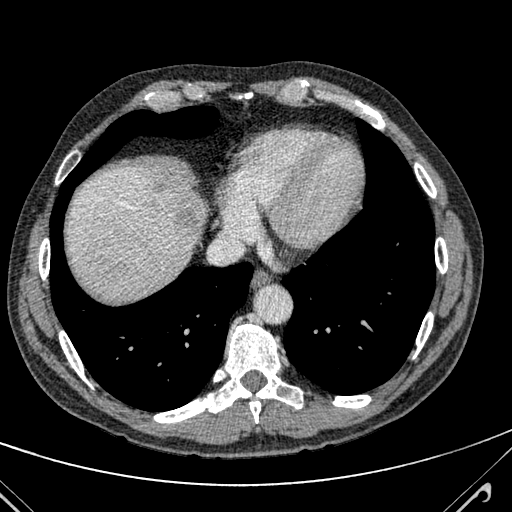 Computed tomography. • liver: [66, 164, 207, 299]
• focal liver lesion: [155, 180, 167, 192], [175, 205, 198, 228]